Slice 111/155; 240x240
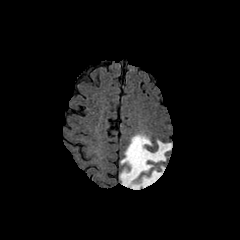
FLAIR MR.
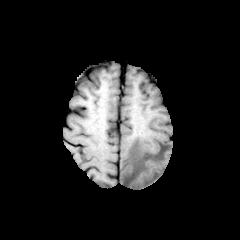
T1-weighted MR of the same slice.
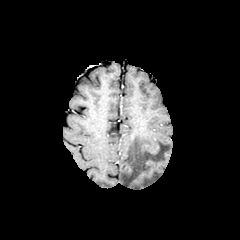
Same slice, post-contrast T1-weighted MR.
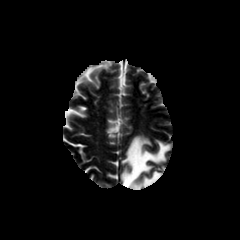
T2-weighted magnetic resonance.
The edema is located at x1=120, y1=134, x2=172, y2=189.